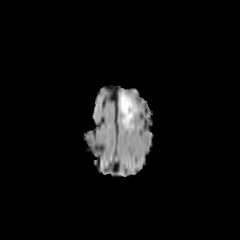
FLAIR MRI.
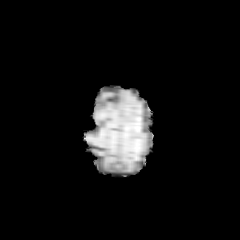
T1-weighted MR image.
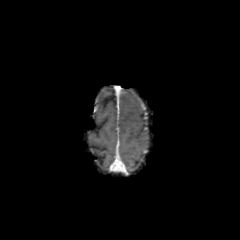
Post-contrast T1-weighted magnetic resonance.
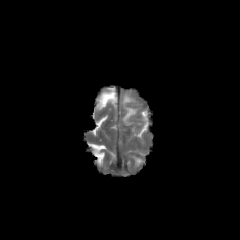
T2-weighted MR image.
The edema is at bbox=[120, 93, 137, 128].